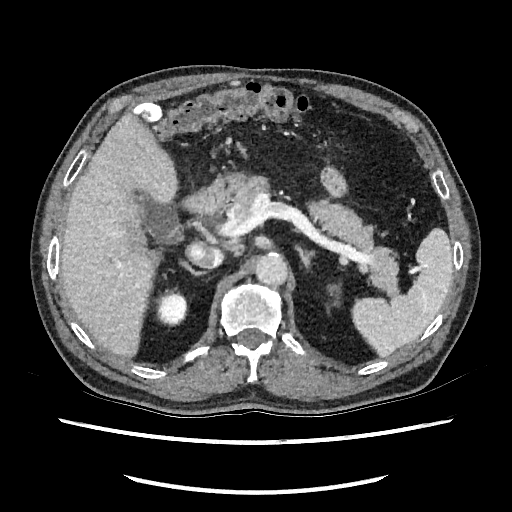

Computed tomography; Abdomen
kidney:
  - 157 291 186 325
  - 326 282 339 304
hepatic_lesion:
  - 128 225 155 265
liver:
  - 64 115 176 354